FLAIR magnetic resonance.
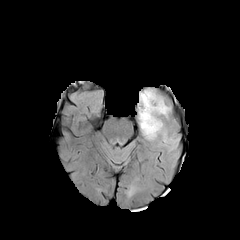
T1-weighted MR.
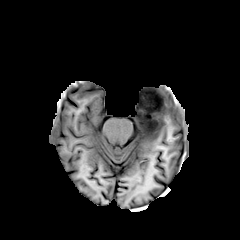
Post-contrast T1-weighted MR.
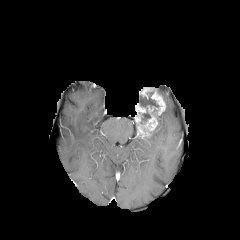
T2-weighted MR.
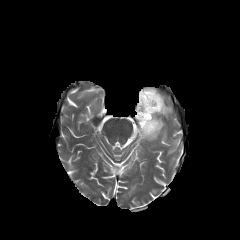
Head, 240x240
{
  "enhancing_tumor": [
    "box(136, 88, 165, 137)"
  ],
  "non-enhancing_tumor_core": [
    "box(142, 113, 150, 121)",
    "box(139, 92, 158, 107)"
  ],
  "edema": [
    "box(144, 120, 163, 142)",
    "box(162, 103, 171, 117)"
  ]
}